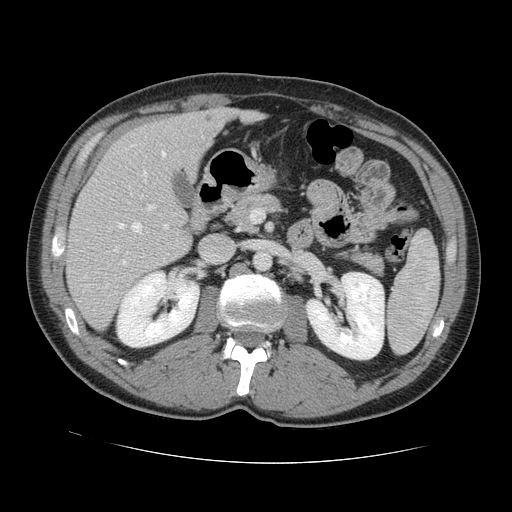

Abdomen, CT image

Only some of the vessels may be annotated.
hepatic_vessel:
  - x1=83, y1=275, x2=88, y2=278
  - x1=163, y1=225, x2=167, y2=228
  - x1=104, y1=283, x2=108, y2=288
  - x1=161, y1=152, x2=164, y2=156
  - x1=114, y1=246, x2=117, y2=251
  - x1=130, y1=194, x2=132, y2=195
  - x1=140, y1=195, x2=141, y2=197
  - x1=118, y1=223, x2=123, y2=227
  - x1=140, y1=171, x2=146, y2=181
  - x1=85, y1=284, x2=88, y2=287
  - x1=147, y1=205, x2=154, y2=210
  - x1=121, y1=261, x2=125, y2=264
  - x1=131, y1=222, x2=141, y2=233
  - x1=131, y1=145, x2=133, y2=146
  - x1=173, y1=213, x2=174, y2=215